FLAIR MR.
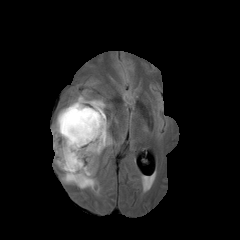
T1-weighted MRI.
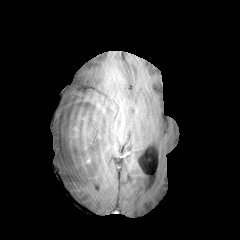
Post-contrast T1-weighted MR image.
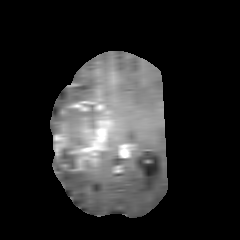
T2-weighted MR image.
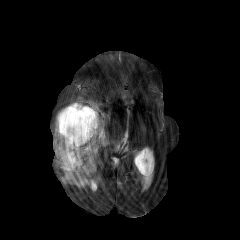
<segmentation>
  <non-enhancing_tumor_core>left=54, top=108, right=95, bottom=134; left=72, top=138, right=81, bottom=144; left=53, top=147, right=76, bottom=171</non-enhancing_tumor_core>
  <edema>left=51, top=95, right=106, bottom=150; left=60, top=166, right=97, bottom=189</edema>
  <enhancing_tumor>left=54, top=101, right=108, bottom=170</enhancing_tumor>
</segmentation>